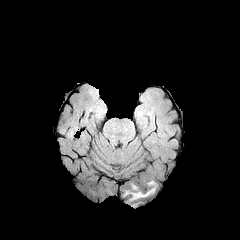
FLAIR magnetic resonance.
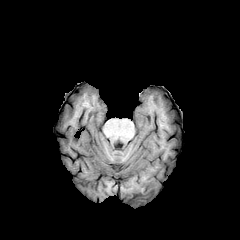
Same slice, T1-weighted magnetic resonance.
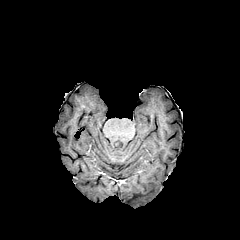
Post-contrast T1-weighted MR image.
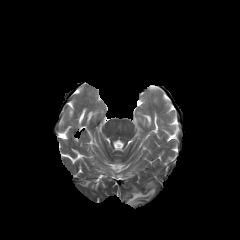
Same slice, T2-weighted magnetic resonance.
Edema: bounding box box(124, 186, 156, 203).